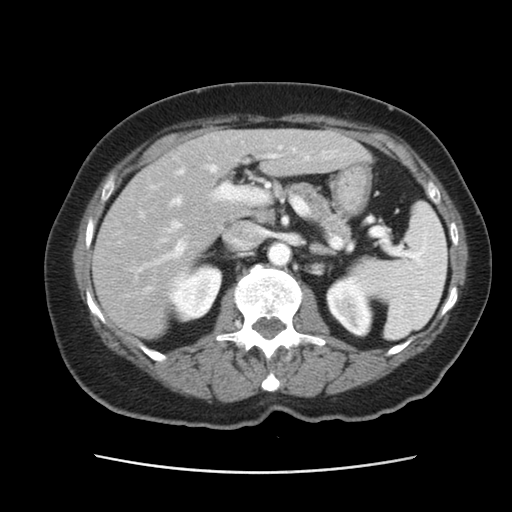
Image size 512x512 | CT | Abdomen
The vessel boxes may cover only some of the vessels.
Hepatic vessel = (x1=144, y1=288, x2=150, y2=292), (x1=215, y1=185, x2=264, y2=202), (x1=293, y1=148, x2=294, y2=151), (x1=265, y1=154, x2=277, y2=158), (x1=161, y1=239, x2=165, y2=242), (x1=177, y1=169, x2=184, y2=175), (x1=210, y1=165, x2=215, y2=172), (x1=226, y1=225, x2=265, y2=247), (x1=166, y1=222, x2=179, y2=232), (x1=171, y1=197, x2=181, y2=205), (x1=133, y1=241, x2=184, y2=272).